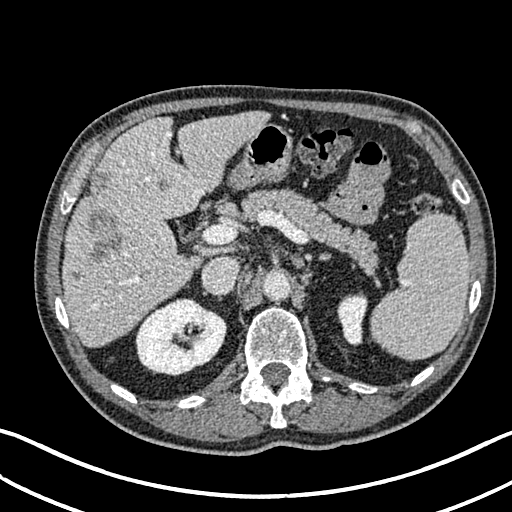

CT image, 512x512 px

Segmented structures:
* liver: 63, 111, 268, 345
* liver lesion: 72, 272, 79, 280; 159, 180, 168, 190; 85, 208, 122, 262; 91, 172, 106, 195
* kidney: 136, 299, 225, 374; 338, 296, 366, 343